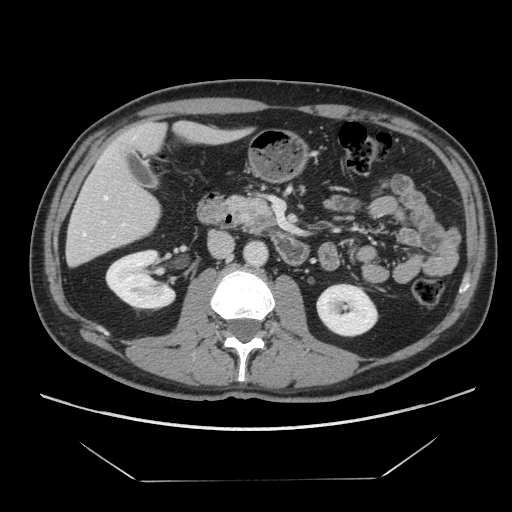 CT image

Findings:
• pancreatic tumor: 242,208,274,229
• pancreas: 229,196,273,231